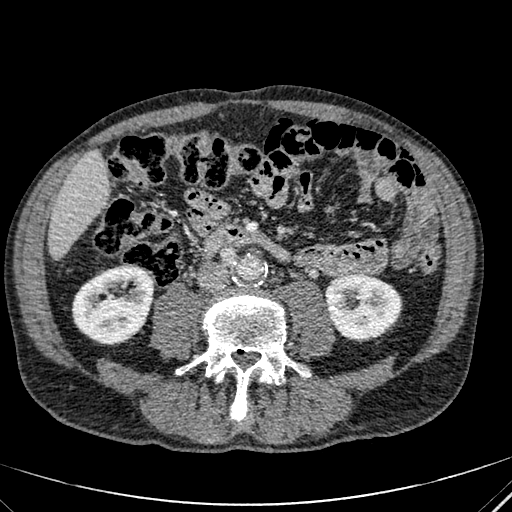
CT image.
Kidney — x1=73 y1=267 x2=152 y2=343, x1=326 y1=275 x2=400 y2=338.
Liver — x1=47 y1=150 x2=107 y2=259.